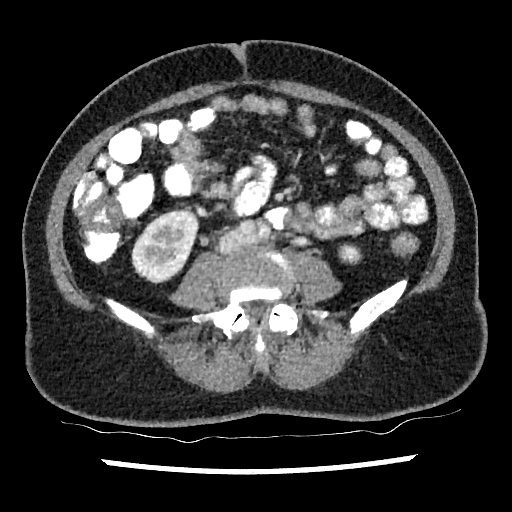 CT scan slice; Abdomen; 512x512
The kidney is at 133:212:197:281.